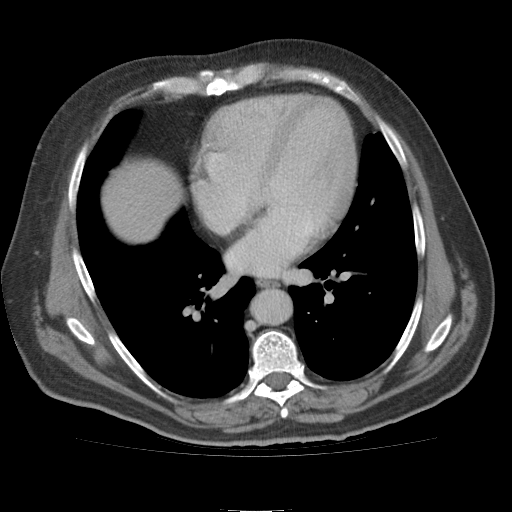 Image size 512x512 | CT image
liver: bbox=[102, 155, 176, 242]